Slice index 148. Field of view 344x344 mm. 512x512 px. CT slice. 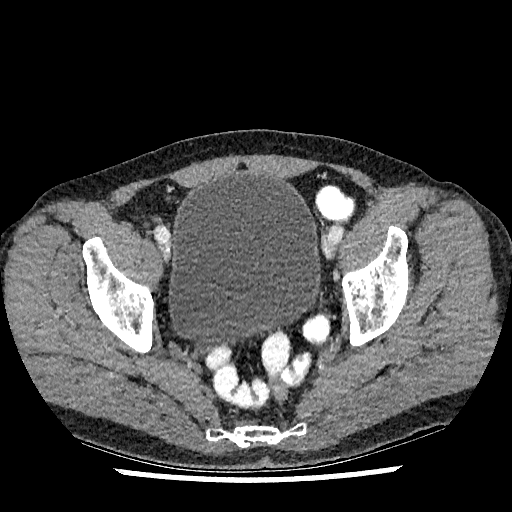 The urinary bladder is located at [169, 174, 319, 349].